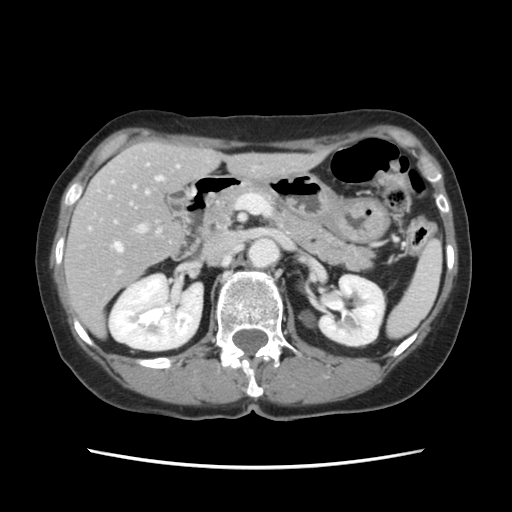 512x512, CT scan slice, Abdomen
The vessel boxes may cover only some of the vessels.
Hepatic vessel = [156, 176, 162, 181], [133, 185, 135, 187], [177, 166, 178, 167], [138, 226, 145, 231], [157, 230, 159, 232], [114, 243, 121, 251], [108, 196, 110, 197], [146, 191, 147, 193].